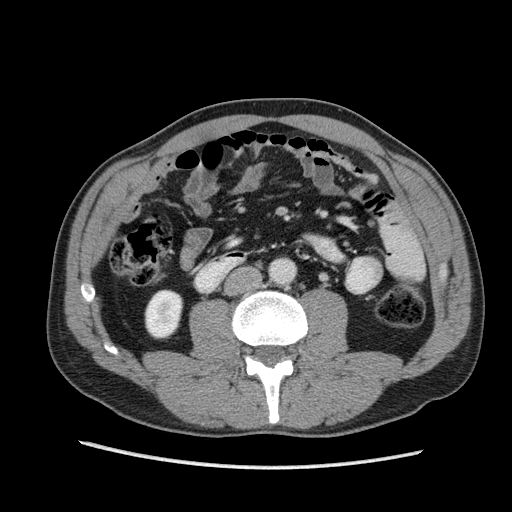 512x512 px | CT image
Kidney: bounding box rect(146, 291, 180, 336).